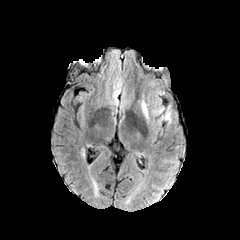
FLAIR MR.
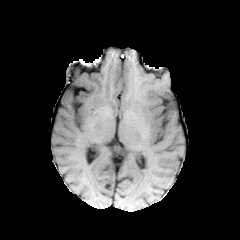
T1-weighted MRI of the same slice.
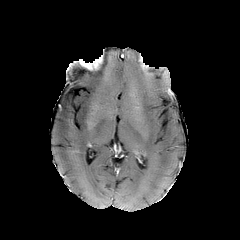
Post-contrast T1-weighted MRI.
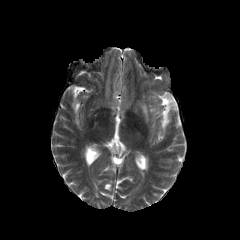
T2-weighted MR.
240x240, Brain
edema: (162,105,171,120), (141,101,147,118)